CT slice.

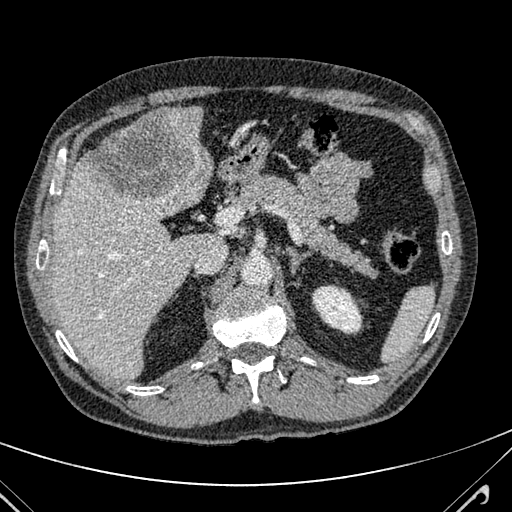 {"liver": ["50:162:220:378", "167:107:202:140"], "hepatic_lesion": ["77:109:210:204"]}